Field of view 240x240 mm
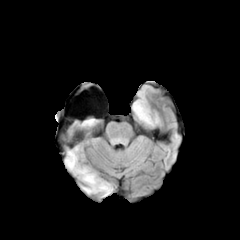
FLAIR MRI.
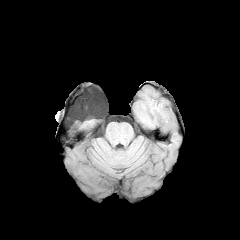
T1-weighted MR of the same slice.
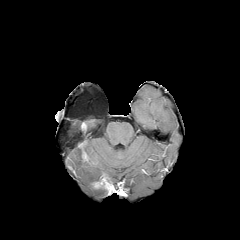
Same slice, post-contrast T1-weighted MR image.
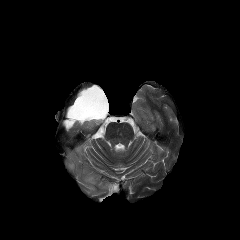
T2-weighted MR of the same slice.
enhancing tumor: box=[94, 181, 113, 193] | edema: box=[65, 147, 107, 196]; box=[84, 118, 99, 126]